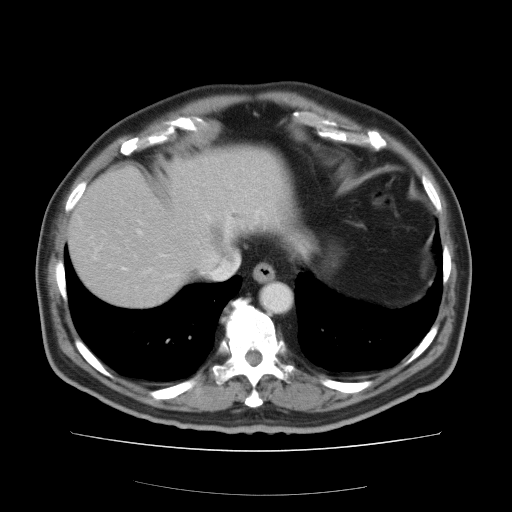 512x512 | CT scan slice
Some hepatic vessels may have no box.
* hepatic vessel: (93, 254, 94, 258), (122, 267, 124, 268), (200, 271, 204, 272), (226, 214, 232, 233)